Head
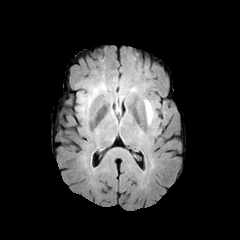
FLAIR MR.
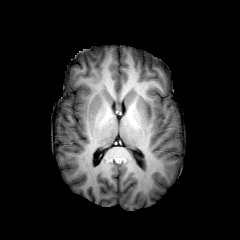
T1-weighted MR image.
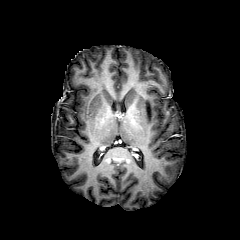
Post-contrast T1-weighted MR image of the same slice.
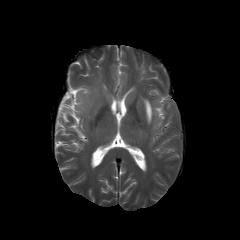
T2-weighted MR image of the same slice.
Edema — left=144, top=98, right=153, bottom=124.